Slice index 17 | Head | Image size 240x240
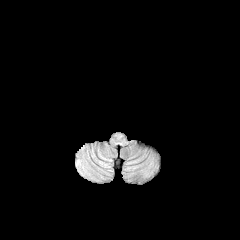
FLAIR MR image.
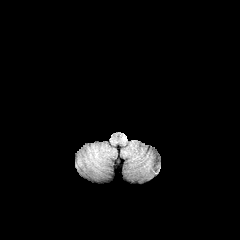
Same slice, T1-weighted magnetic resonance.
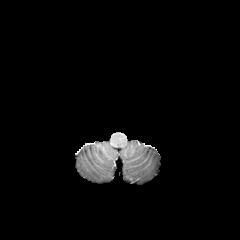
Post-contrast T1-weighted MR image.
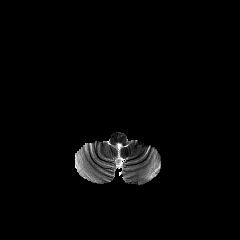
T2-weighted magnetic resonance.
Annotated regions:
* edema: rect(81, 158, 91, 175)